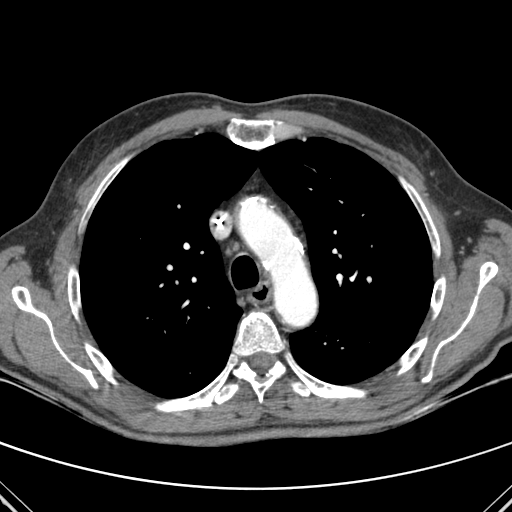 CT scan slice; 512x512 px

Annotated regions:
• bone: (155, 311, 285, 412), (398, 337, 427, 374), (85, 343, 116, 384), (228, 118, 282, 149), (422, 370, 432, 382), (87, 158, 127, 210), (401, 178, 440, 256), (431, 276, 445, 318), (286, 353, 365, 398), (11, 286, 97, 388), (68, 266, 80, 319), (431, 262, 498, 366)
• lung: (79, 133, 432, 397)